512x512 px; CT
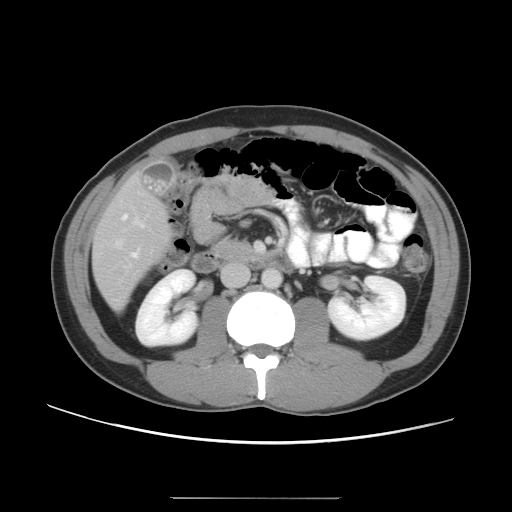 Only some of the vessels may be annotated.
Hepatic vessel = x1=95, y1=253, x2=99, y2=255; x1=135, y1=176, x2=137, y2=181; x1=133, y1=217, x2=145, y2=227; x1=125, y1=264, x2=131, y2=267; x1=131, y1=249, x2=140, y2=257; x1=122, y1=214, x2=128, y2=219.